Image size 512x512, Computed tomography, Abdomen
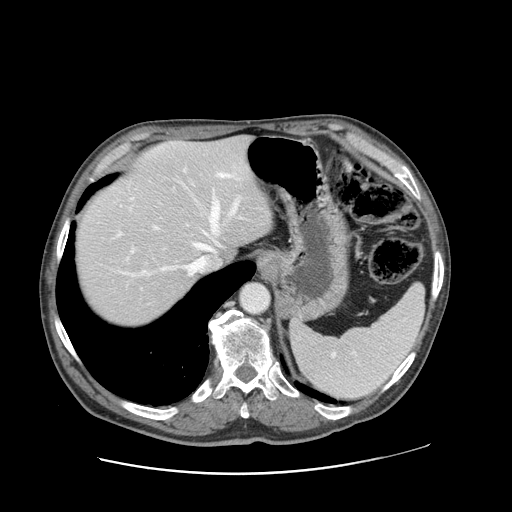 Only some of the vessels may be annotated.
hepatic vessel: left=142, top=270, right=145, bottom=273; left=218, top=173, right=231, bottom=177; left=189, top=272, right=191, bottom=273; left=124, top=273, right=134, bottom=275; left=195, top=243, right=213, bottom=251; left=132, top=249, right=132, bottom=252; left=154, top=226, right=157, bottom=228; left=209, top=201, right=218, bottom=232; left=161, top=267, right=172, bottom=270; left=118, top=233, right=121, bottom=235; left=184, top=169, right=185, bottom=171; left=201, top=230, right=207, bottom=234; left=228, top=212, right=231, bottom=215